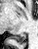 Medial temporal lobe; 38x49 px; Magnetic resonance
posterior_hippocampus:
  - [10, 33, 25, 43]